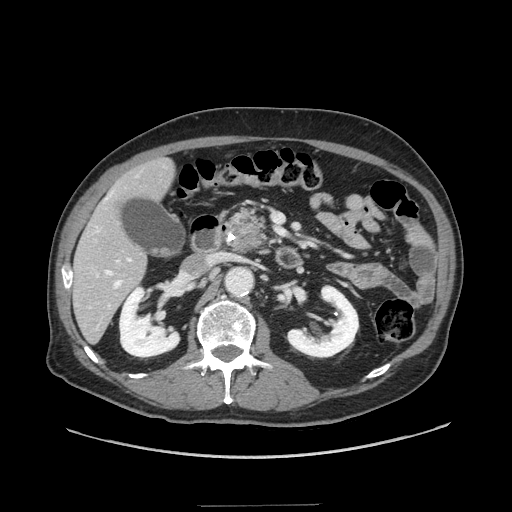

CT; Image size 512x512; Abdomen

{
  "pancreatic_tumor": [
    "[230,223,260,244]"
  ],
  "pancreas": [
    "[228,211,262,244]"
  ]
}